CT image | 512x512 px

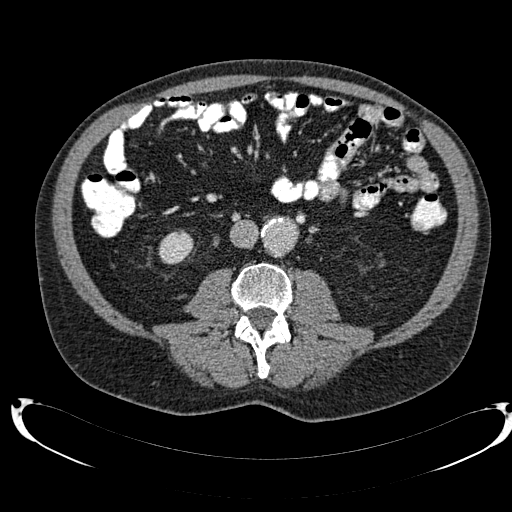
The kidney is at [x1=159, y1=241, x2=191, y2=264].